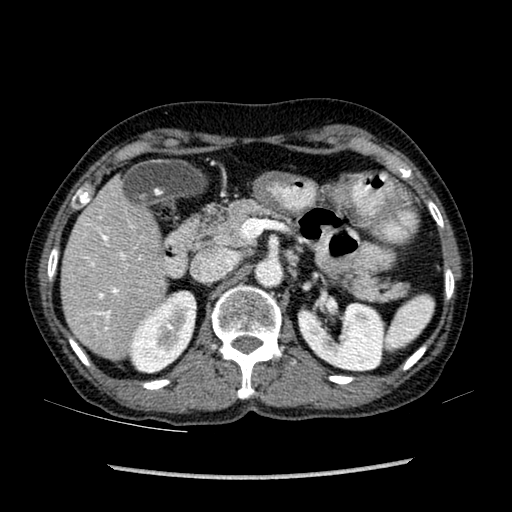

CT slice, 512x512
Segmented structures:
• kidney: 130,292,195,372; 299,300,382,369
• liver: 61,179,162,355